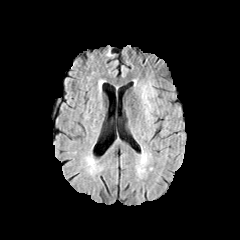
FLAIR MR.
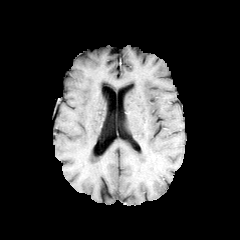
T1-weighted MR image of the same slice.
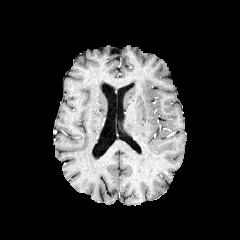
Same slice, post-contrast T1-weighted magnetic resonance.
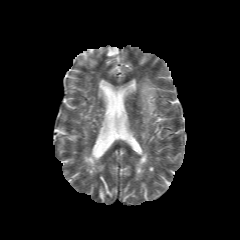
T2-weighted MRI of the same slice.
Head. 240x240.
{
  "edema": [
    "rect(141, 83, 154, 120)"
  ]
}